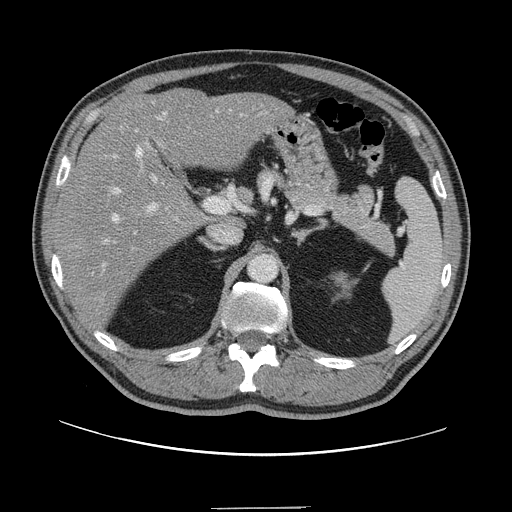
Computed tomography. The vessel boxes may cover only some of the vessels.
{"liver_tumor": ["x1=73, y1=241, x2=90, y2=254"], "hepatic_vessel": ["x1=158, y1=112, x2=166, y2=119", "x1=136, y1=148, x2=142, y2=156", "x1=113, y1=215, x2=118, y2=220", "x1=176, y1=218, x2=177, y2=220", "x1=114, y1=189, x2=120, y2=193", "x1=105, y1=240, x2=108, y2=243", "x1=148, y1=203, x2=157, y2=210", "x1=102, y1=263, x2=106, y2=266", "x1=153, y1=176, x2=156, y2=181", "x1=113, y1=155, x2=116, y2=157", "x1=217, y1=110, x2=218, y2=112"]}